Field of view 38 mm wide, 1.00 mm slice spacing; Slice 10/37; MRI; Medial temporal lobe
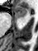 The anterior hippocampus lies within <bbox>14, 6, 26, 17</bbox>.